FLAIR MR image.
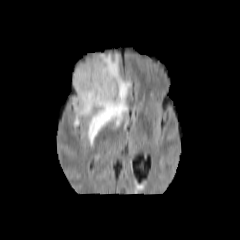
T1-weighted magnetic resonance.
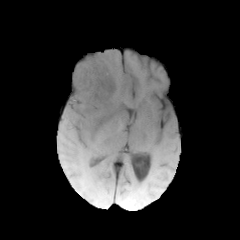
Post-contrast T1-weighted MRI.
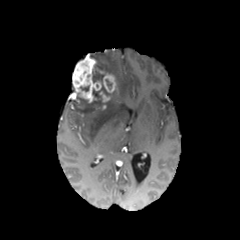
T2-weighted MR image.
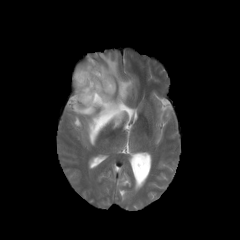
2 enhancing tumor regions are bounded by left=95, top=91, right=110, bottom=110; left=69, top=54, right=115, bottom=103. 4 non-enhancing tumor core regions are bounded by left=93, top=71, right=103, bottom=81; left=68, top=89, right=102, bottom=113; left=101, top=80, right=118, bottom=98; left=90, top=55, right=112, bottom=72. The edema is located at left=71, top=53, right=132, bottom=142.